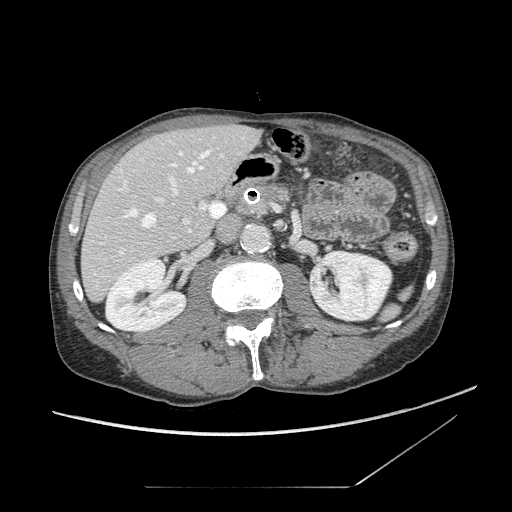

CT scan slice. The pancreas is located at 254 185 291 214. The pancreatic tumor is bounded by 264 187 275 200.